Image width 240 mm, Brain, Image size 240x240
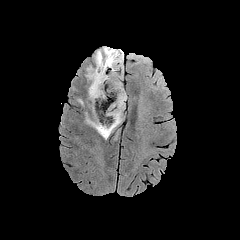
FLAIR magnetic resonance.
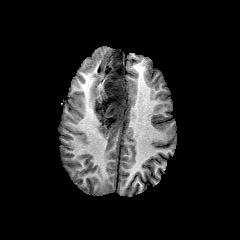
T1-weighted MR.
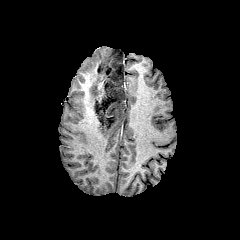
Post-contrast T1-weighted MR image.
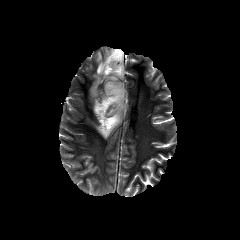
Same slice, T2-weighted magnetic resonance.
Segmented structures:
- edema: (left=88, top=47, right=124, bottom=139)
- non-enhancing tumor core: (left=96, top=50, right=125, bottom=128)